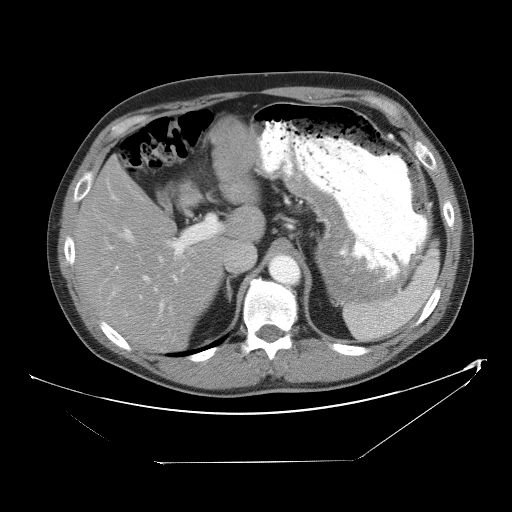 CT

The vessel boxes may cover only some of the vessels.
hepatic_vessel:
  - 166 241 182 257
  - 144 276 148 281
  - 154 287 156 290
  - 181 269 183 270
  - 159 301 163 316
  - 159 257 162 261
  - 189 250 193 252
  - 120 229 132 240
  - 106 246 111 248